CT scan slice, 512x512 px, Abdomen
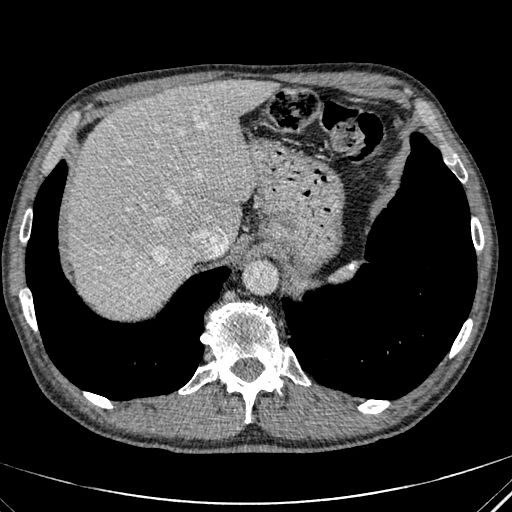 Segmented structures:
- liver: 68,79,277,317